Brain. 240x240.
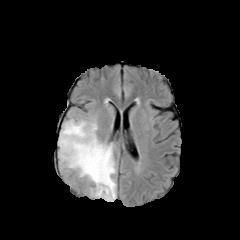
FLAIR MR image.
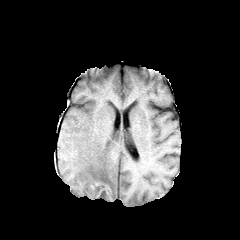
T1-weighted magnetic resonance.
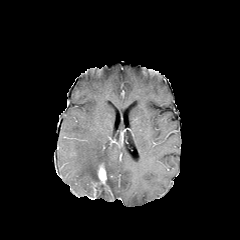
Post-contrast T1-weighted magnetic resonance.
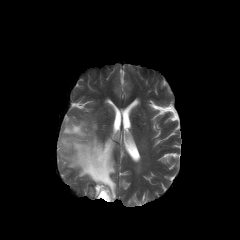
T2-weighted magnetic resonance.
Edema — rect(58, 117, 116, 201).
Enhancing tumor — rect(98, 164, 106, 185).
Non-enhancing tumor core — rect(89, 163, 113, 199).